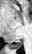

Medial temporal lobe | MR image
posterior_hippocampus:
  - box(8, 41, 22, 48)